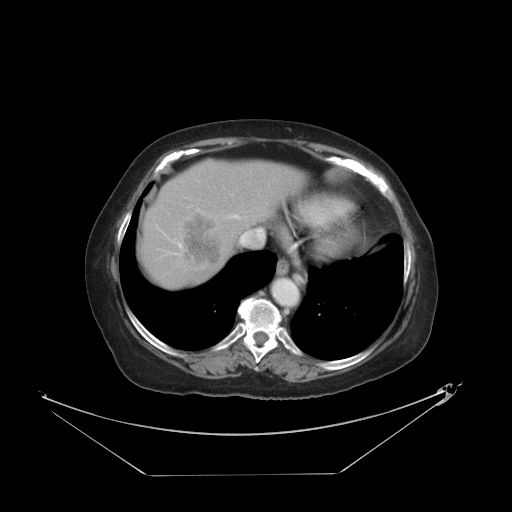 Liver | Computed tomography
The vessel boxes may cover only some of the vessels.
hepatic vessel: (x1=240, y1=229, x2=263, y2=245) | liver tumor: (x1=180, y1=215, x2=223, y2=264)